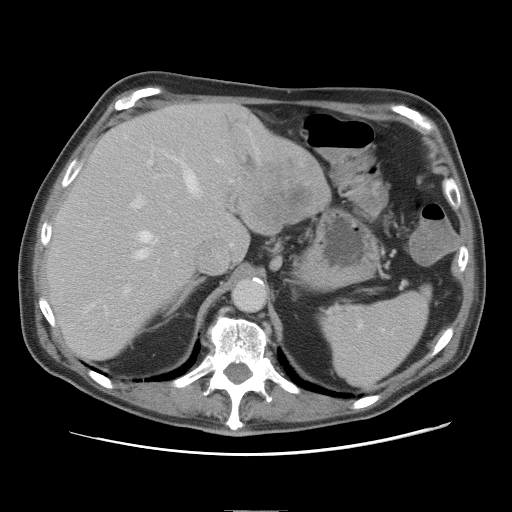 Computed tomography | Abdomen

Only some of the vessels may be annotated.
The liver tumor lies within [250, 160, 315, 231]. 11 hepatic vessel regions are located at [170, 156, 184, 165], [185, 170, 198, 193], [175, 252, 177, 255], [136, 250, 147, 259], [125, 287, 129, 292], [149, 160, 152, 164], [230, 180, 232, 182], [217, 159, 221, 162], [139, 231, 157, 242], [133, 195, 143, 207], [84, 310, 87, 312].